Head | Image size 240x240
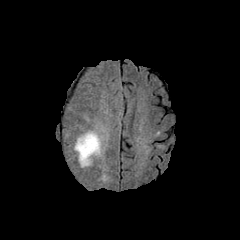
FLAIR MR image.
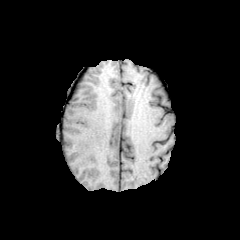
Same slice, T1-weighted MRI.
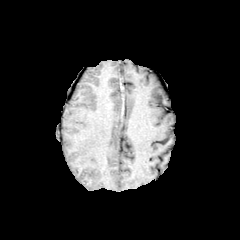
Same slice, post-contrast T1-weighted MR image.
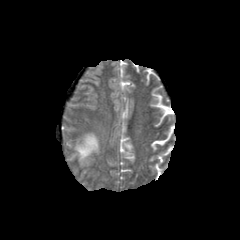
T2-weighted MR.
The edema appears at 74:131:100:166.